FLAIR MR image.
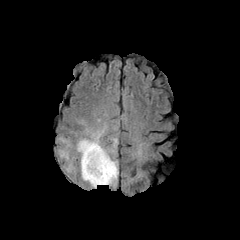
T1-weighted magnetic resonance.
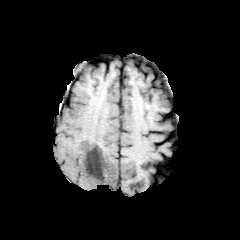
Post-contrast T1-weighted magnetic resonance.
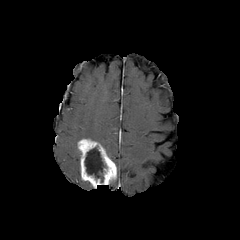
T2-weighted magnetic resonance.
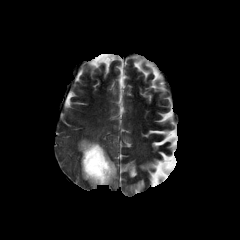
Head; 240x240 px
Non-enhancing tumor core: [x1=84, y1=147, x2=107, y2=182].
Edema: [x1=56, y1=110, x2=119, y2=188].
Enhancing tumor: [x1=78, y1=139, x2=116, y2=187].